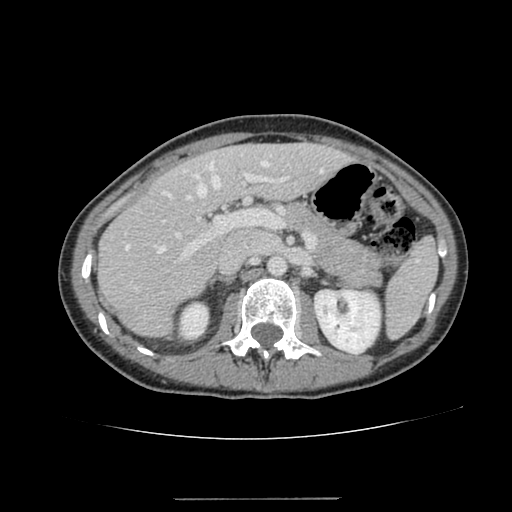 CT scan slice
Annotated regions:
- liver: {"x1": 96, "y1": 143, "x2": 353, "y2": 336}
- kidney: {"x1": 181, "y1": 304, "x2": 207, "y2": 337}, {"x1": 315, "y1": 290, "x2": 379, "y2": 353}